Abdomen. Slice 43/131. CT image.

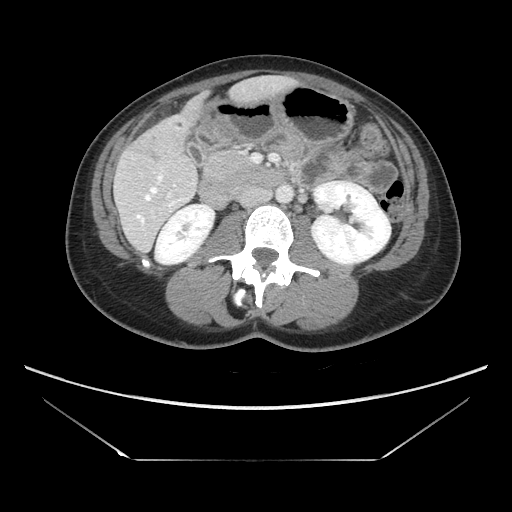
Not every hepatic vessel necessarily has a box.
Liver tumor: bounding box left=168, top=119, right=189, bottom=134.